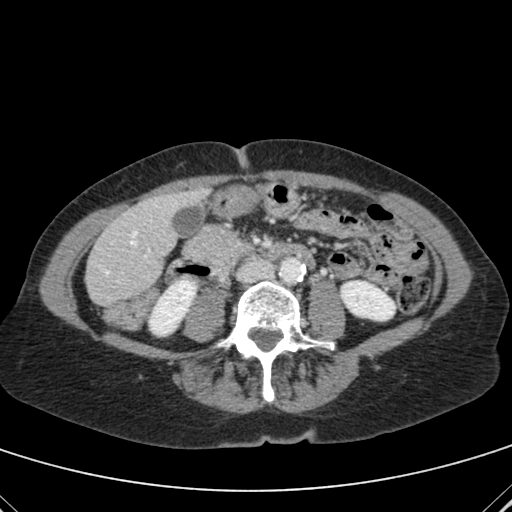

CT scan slice | Liver

<segmentation>
  <liver>(85, 188, 201, 305)</liver>
  <kidney>(149, 281, 195, 334), (341, 281, 394, 320)</kidney>
</segmentation>